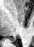 Hippocampus; Magnetic resonance
The posterior hippocampus is located at [12, 39, 15, 39].